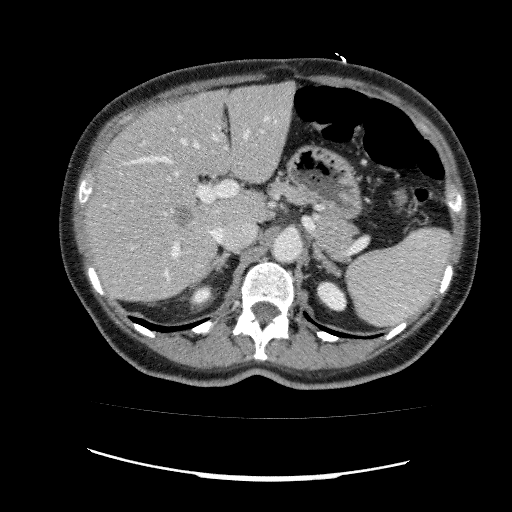
512x512 px, Computed tomography
The liver is at [85, 81, 295, 301]. 2 kidney regions are located at [318, 283, 345, 309], [194, 290, 208, 301]. The hepatic lesion is located at [172, 203, 192, 230].